Computed tomography, Image width 350 mm
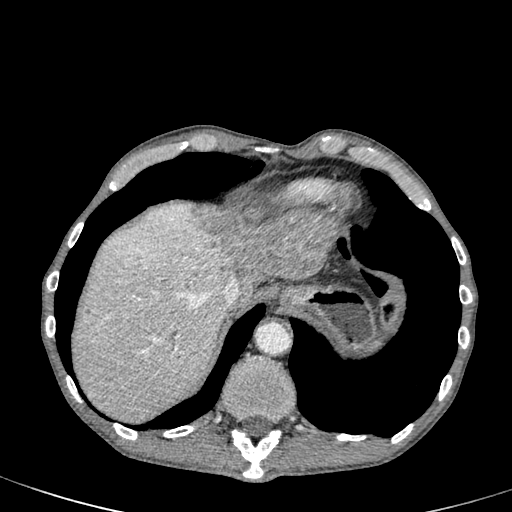
Liver: bounding box [74, 202, 259, 422], [318, 246, 329, 272], [300, 210, 337, 230].
Liver lesion: bounding box [191, 206, 335, 285].